Brain, Field of view 240 mm wide, 1.00 mm slice spacing
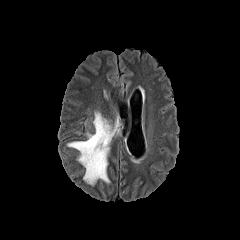
FLAIR MRI.
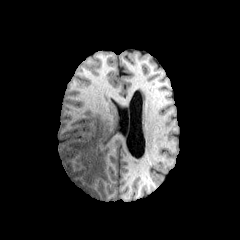
T1-weighted MR image.
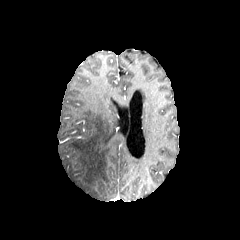
Post-contrast T1-weighted MRI.
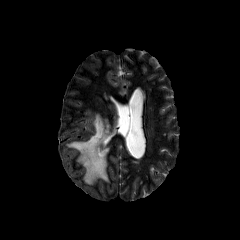
T2-weighted magnetic resonance.
Edema — [x1=67, y1=110, x2=122, y2=185].